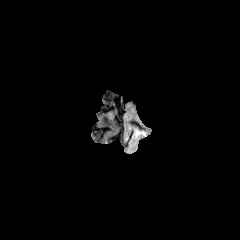
FLAIR MRI.
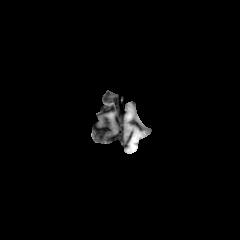
T1-weighted MR image of the same slice.
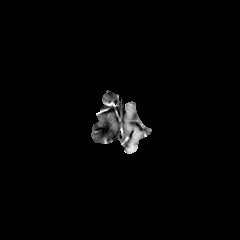
Post-contrast T1-weighted magnetic resonance.
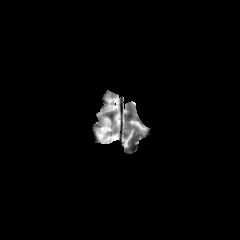
T2-weighted MR.
The edema is at bbox=[133, 130, 144, 135].